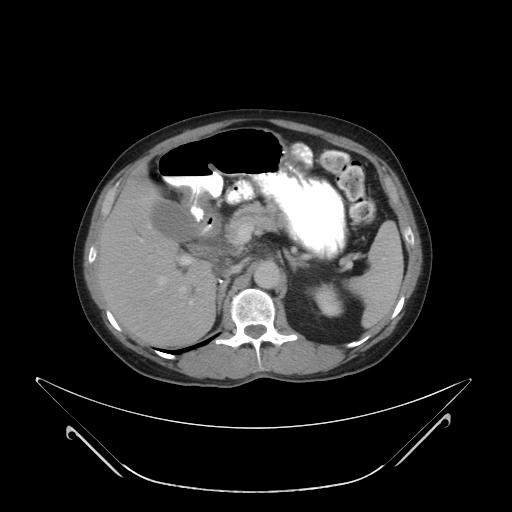 512x512; CT scan slice; Abdomen

The pancreas is located at (x1=225, y1=203, x2=288, y2=255).